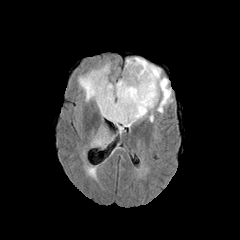
FLAIR MR image.
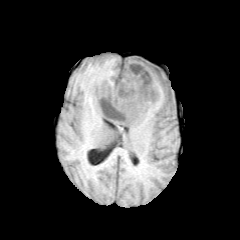
T1-weighted MR.
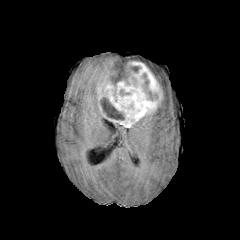
Post-contrast T1-weighted MRI.
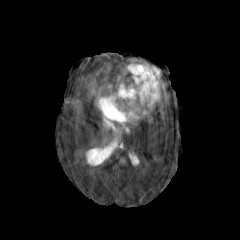
T2-weighted MR image.
Edema at 113,122,125,134; 78,63,111,106; 132,111,154,126; 111,57,172,114; 94,125,113,145.
Non-enhancing tumor core at 129,65,141,73; 141,73,156,100; 119,89,130,95; 101,97,123,120.
Enhancing tumor at 96,61,163,127.